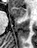 Magnetic resonance | 37x48 px
Anterior hippocampus at x1=11, y1=7, x2=25, y2=18.